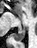 MRI
- posterior hippocampus: <bbox>13, 27, 25, 40</bbox>